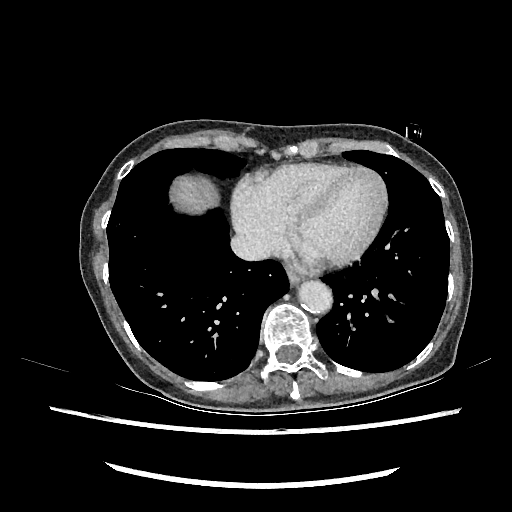

CT, Abdomen
<segmentation>
  <liver>177,180,207,211</liver>
</segmentation>